Computed tomography. Slice 26/99. Abdomen.

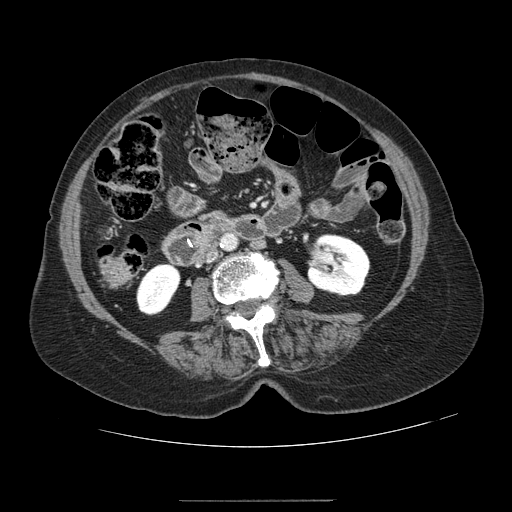 pancreatic_tumor:
  - [196,232,208,245]